MRI; Image size 37x55; Medial temporal lobe; Slice index 10
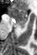 The posterior hippocampus lies within rect(17, 23, 24, 28). The anterior hippocampus lies within rect(9, 6, 27, 22).